240x240 | Head
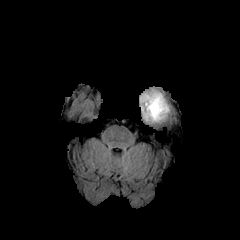
FLAIR MRI.
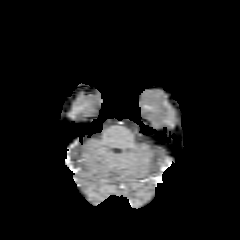
T1-weighted MR of the same slice.
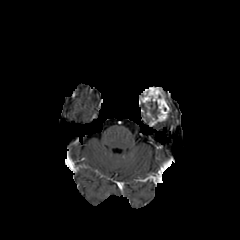
Post-contrast T1-weighted MR image.
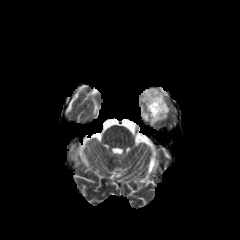
T2-weighted MR of the same slice.
{
  "non-enhancing_tumor_core": [
    "bbox=[141, 101, 159, 118]"
  ],
  "enhancing_tumor": [
    "bbox=[139, 89, 170, 125]"
  ]
}